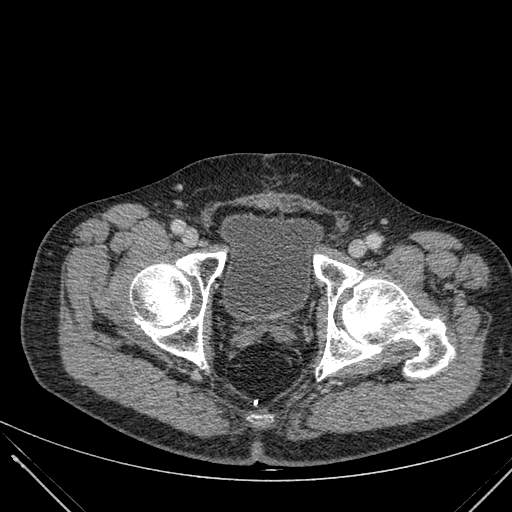 512x512 px, Computed tomography

Urinary bladder: x1=221, y1=214, x2=323, y2=315.